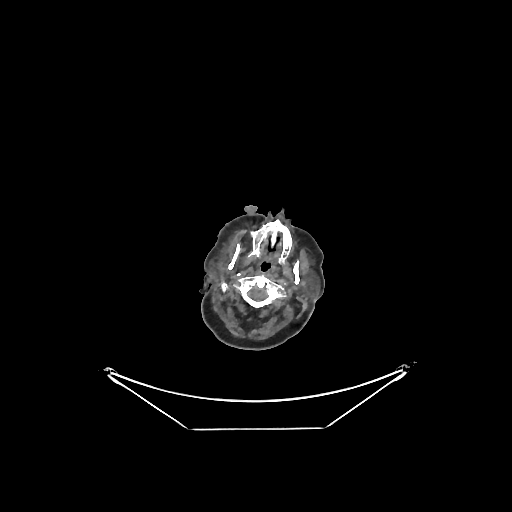 CT slice. brain:
  - <bbox>247, 284, 268, 301</bbox>